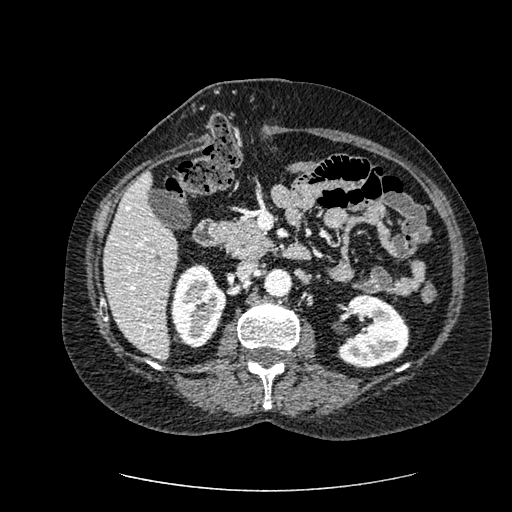
CT slice; Image size 512x512

{
  "kidney": [
    "(x1=339, y1=295, x2=407, y2=366)",
    "(x1=172, y1=265, x2=225, y2=346)"
  ],
  "liver": [
    "(x1=103, y1=171, x2=176, y2=358)"
  ]
}